CT image, Slice 95 of 112 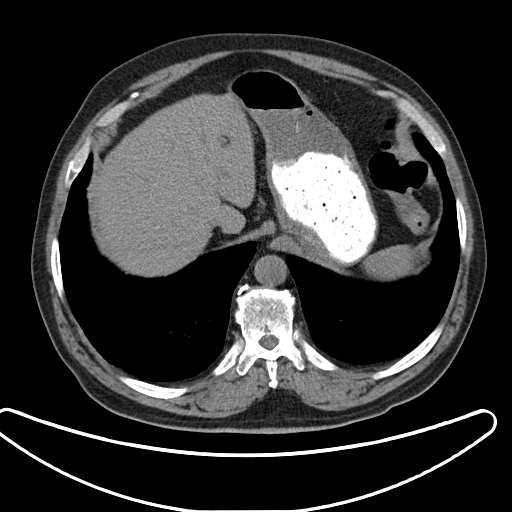
spleen:
  - 366, 246, 413, 279